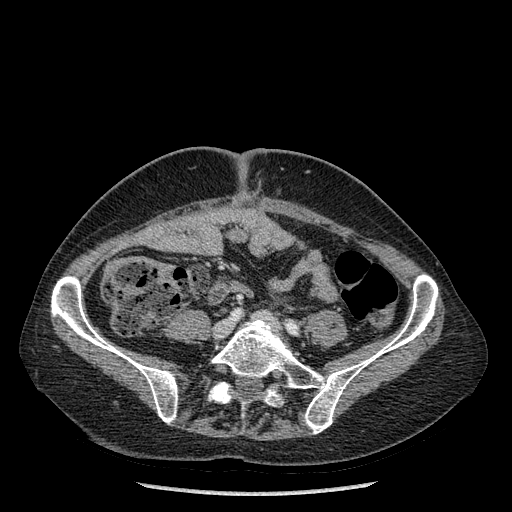
CT
• bone: {"x1": 208, "y1": 382, "x2": 236, "y2": 403}, {"x1": 258, "y1": 384, "x2": 282, "y2": 406}, {"x1": 51, "y1": 276, "x2": 177, "y2": 423}, {"x1": 211, "y1": 274, "x2": 438, "y2": 433}